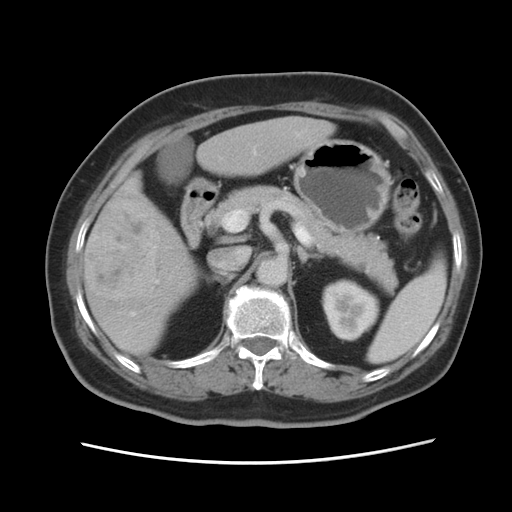 Abdomen | CT image

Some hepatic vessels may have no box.
{
  "liver_tumor": [
    "84 205 158 298"
  ],
  "hepatic_vessel": [
    "254 149 256 153",
    "131 312 135 315",
    "156 280 158 282"
  ]
}